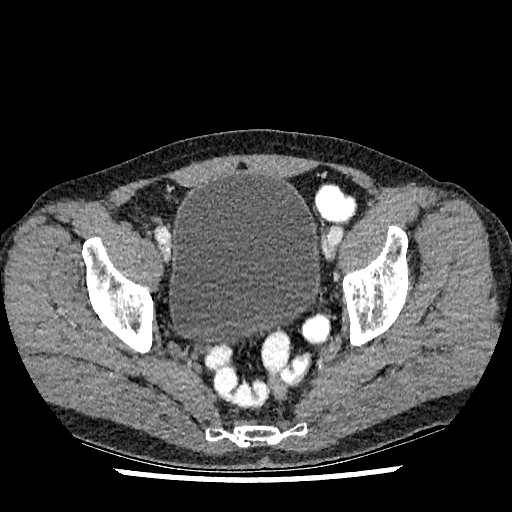

Computed tomography; 512x512; Pelvis
urinary bladder: (x1=169, y1=173, x2=319, y2=349)